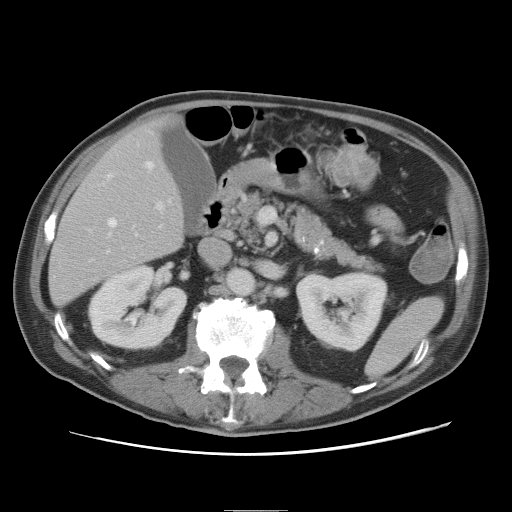
512x512 px; CT

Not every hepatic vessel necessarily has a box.
{
  "hepatic_vessel": [
    "box(107, 174, 112, 178)",
    "box(136, 233, 137, 235)",
    "box(147, 162, 153, 170)",
    "box(108, 219, 116, 228)",
    "box(110, 232, 111, 235)",
    "box(149, 129, 152, 132)",
    "box(169, 200, 170, 202)",
    "box(107, 251, 109, 252)",
    "box(157, 203, 164, 209)",
    "box(160, 225, 162, 228)"
  ]
}